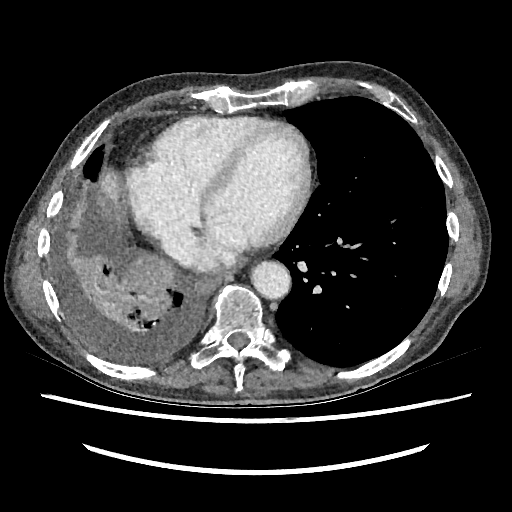 Abdomen | CT

The liver lies within <bbox>100, 173, 118, 202</bbox>.